CT scan slice. Liver. Slice 31/38.
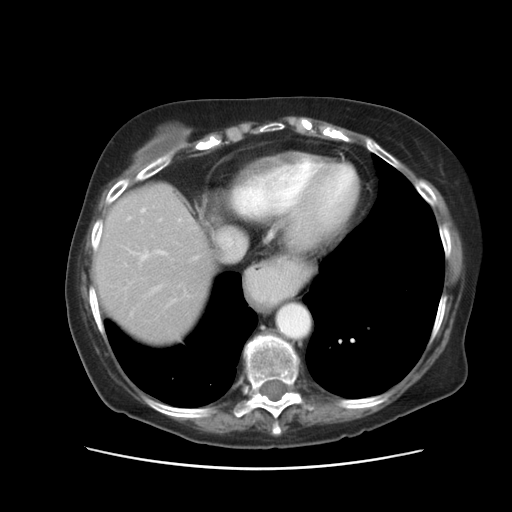
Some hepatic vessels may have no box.
<segmentation>
  <hepatic_vessel>[169, 300, 173, 304], [140, 209, 144, 212], [155, 251, 165, 254], [216, 230, 244, 260], [127, 218, 129, 219], [126, 249, 149, 262], [148, 287, 160, 295], [158, 220, 160, 221], [178, 219, 180, 222]</hepatic_vessel>
</segmentation>